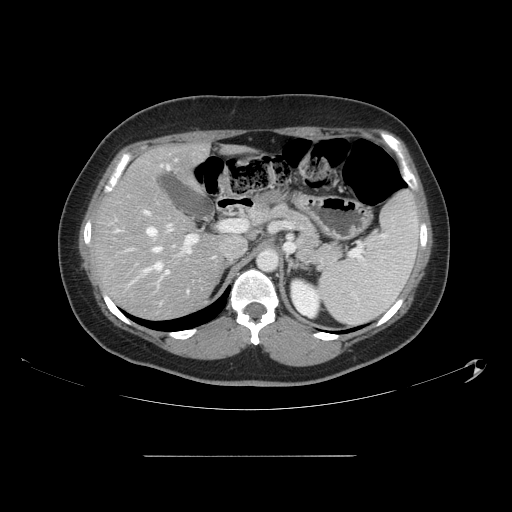 CT scan slice
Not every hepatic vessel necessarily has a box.
9 hepatic vessel regions appear at 168:224:171:230, 165:270:168:273, 142:269:148:273, 183:234:197:252, 153:247:161:251, 167:166:168:168, 150:263:161:270, 147:227:156:235, 144:211:148:213.